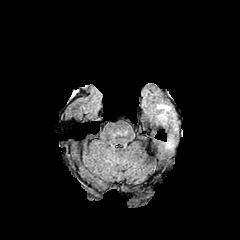
FLAIR MRI.
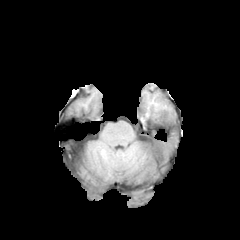
T1-weighted magnetic resonance.
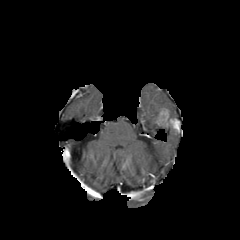
Post-contrast T1-weighted magnetic resonance.
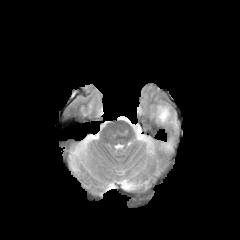
T2-weighted magnetic resonance.
Enhancing tumor = 161:142:171:151, 156:108:180:134.
Edema = 154:103:175:120, 166:137:174:149.